Field of view 351x351 mm; Thorax; CT slice; Slice 573 of 588
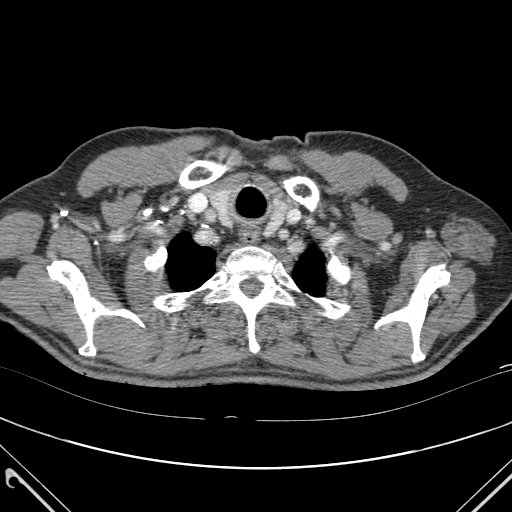 Annotated regions:
- lung: [166, 232, 215, 291], [293, 245, 325, 296]
- bone: [311, 297, 349, 318], [153, 247, 299, 352], [375, 264, 449, 361], [47, 261, 144, 355], [145, 246, 166, 270], [328, 256, 349, 283], [179, 160, 226, 188], [284, 176, 318, 210]